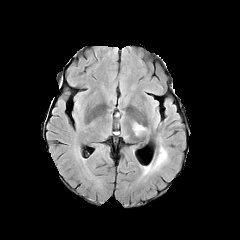
FLAIR magnetic resonance.
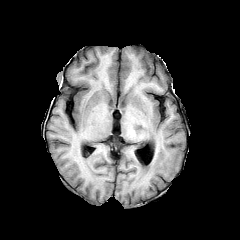
T1-weighted magnetic resonance.
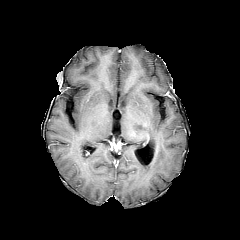
Post-contrast T1-weighted MR of the same slice.
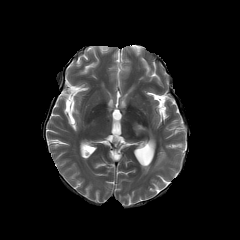
T2-weighted MRI of the same slice.
240x240 px
2 edema regions are located at box(142, 145, 169, 175); box(133, 122, 146, 134).